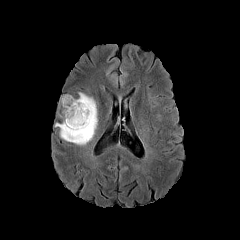
FLAIR MR image.
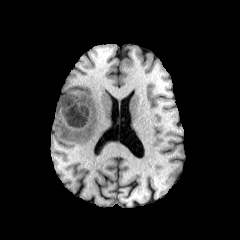
T1-weighted MRI.
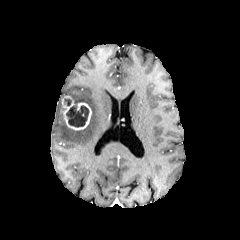
Same slice, post-contrast T1-weighted MR.
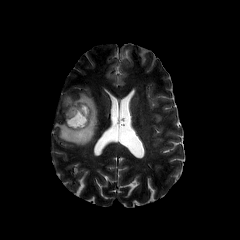
T2-weighted MR.
240x240. Brain.
non-enhancing tumor core: rect(66, 105, 89, 127); rect(64, 98, 71, 106) | edema: rect(55, 92, 98, 145) | enhancing tumor: rect(61, 95, 83, 129); rect(77, 102, 91, 127)